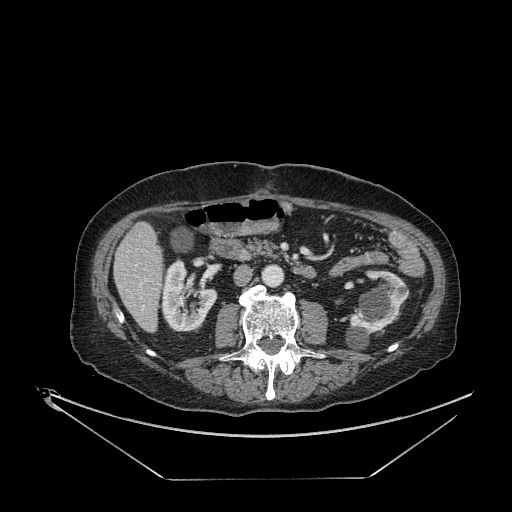
512x512. CT image.

3 kidney regions appear at rect(350, 271, 408, 332); rect(162, 261, 216, 330); rect(194, 258, 203, 266). The liver is bounded by rect(114, 222, 162, 332).